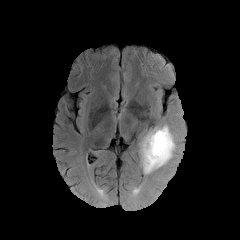
FLAIR magnetic resonance.
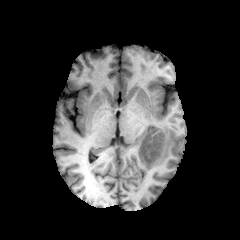
T1-weighted MR.
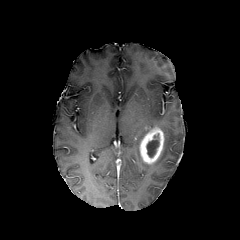
Post-contrast T1-weighted magnetic resonance.
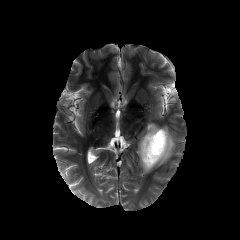
T2-weighted MR of the same slice.
Head
Segmented structures:
• non-enhancing tumor core: [147,134,159,157]
• edema: [139,125,176,175]
• enhancing tumor: [140,127,164,163]